Image size 240x240; Slice 40 of 155
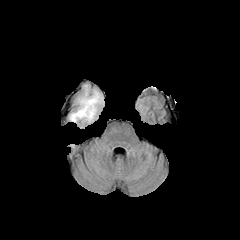
FLAIR MR image.
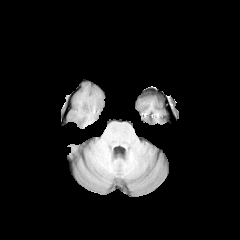
T1-weighted MR image.
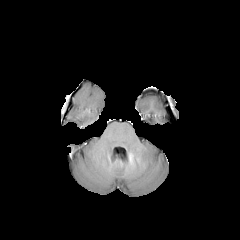
Post-contrast T1-weighted MR.
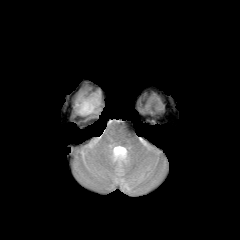
T2-weighted MRI of the same slice.
Segmented structures:
* edema: 71:90:101:126